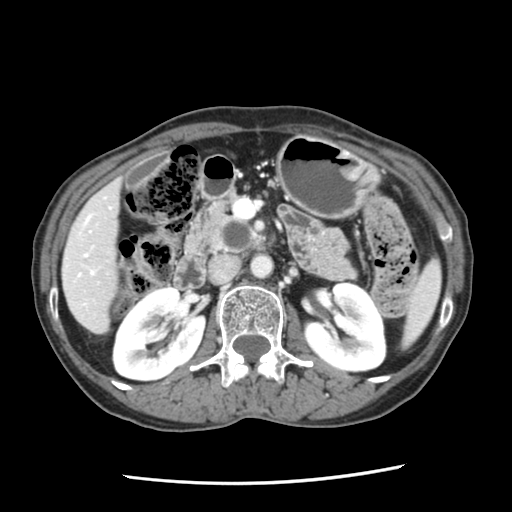

Computed tomography. 512x512. Abdomen. Pancreatic tumor — bbox(223, 222, 247, 248).
Pancreas — bbox(202, 200, 255, 253).